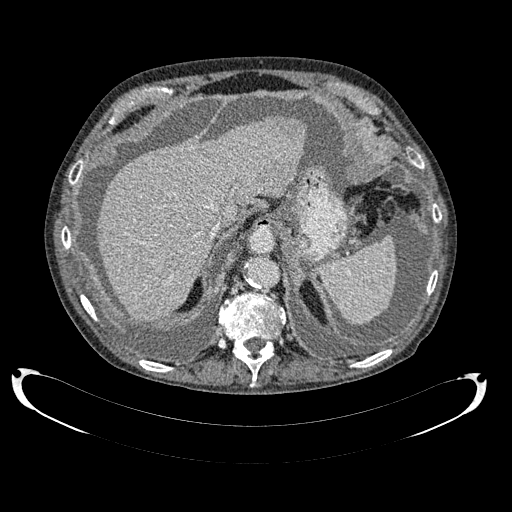

CT. focal liver lesion: x1=284 y1=126 x2=300 y2=142 | liver: x1=96 y1=116 x2=305 y2=322